CT scan slice. Slice 524 of 629.
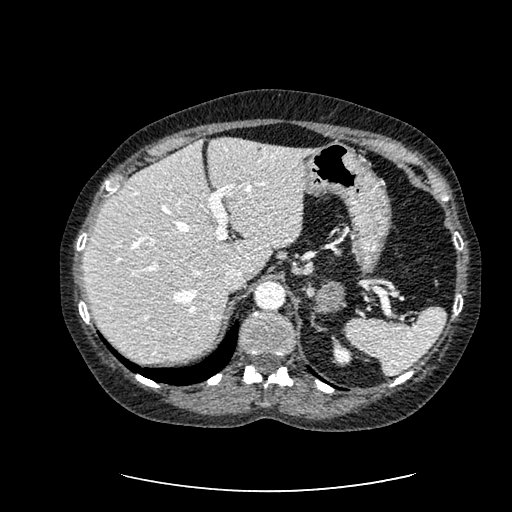 kidney: left=334, top=344, right=350, bottom=363 | liver: left=83, top=138, right=322, bottom=362